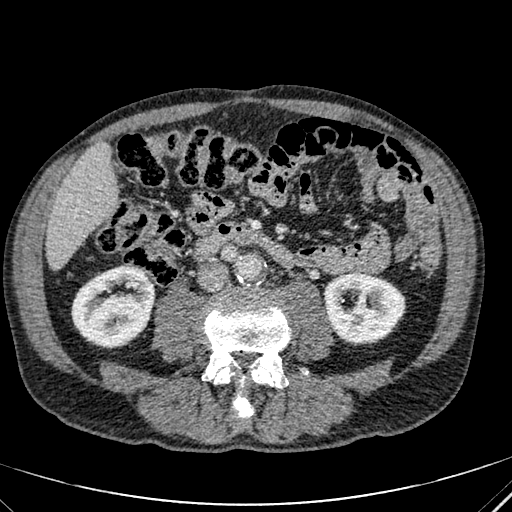
CT slice; Liver

The liver appears at box=[46, 145, 115, 269]. 2 kidney regions are located at box=[72, 267, 153, 346]; box=[325, 274, 403, 342].